Abdomen. CT image. 512x512 px. Slice index 10.

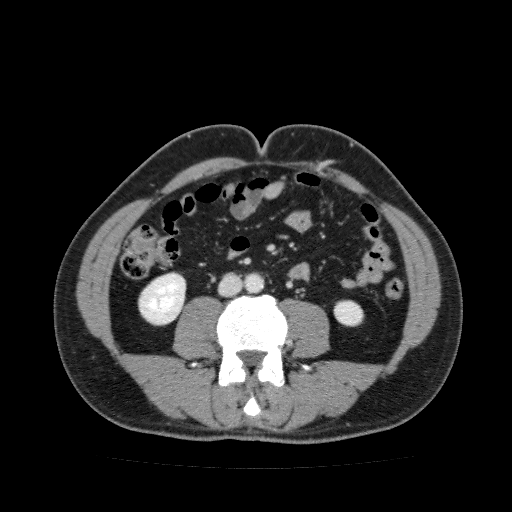 Segmented structures:
* kidney: region(334, 301, 362, 325); region(139, 273, 185, 324)